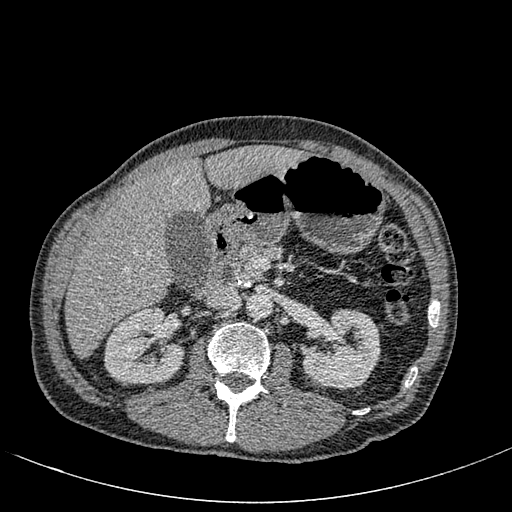
512x512 px. CT slice. Liver.
Liver at l=206, t=146, r=303, b=189; l=66, t=159, r=209, b=357.
Kidney at l=105, t=308, r=183, b=383; l=300, t=309, r=379, b=389.